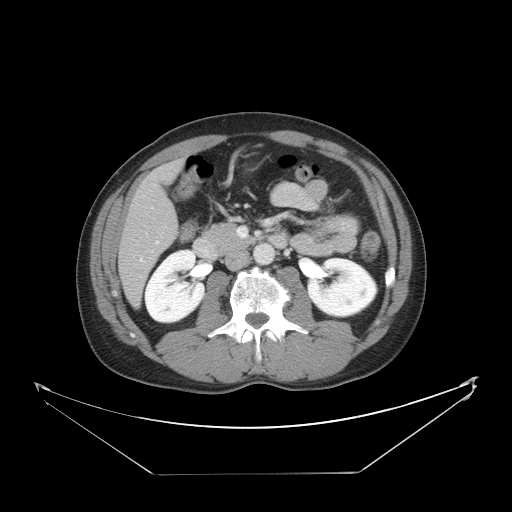

CT image
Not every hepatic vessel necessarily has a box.
Segmented structures:
* hepatic vessel: (161, 232, 162, 234), (140, 276, 141, 277), (155, 241, 158, 243), (140, 258, 142, 261)